240x240, Slice index 76, Field of view 240x240 mm
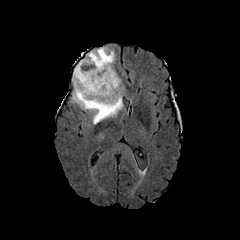
FLAIR magnetic resonance.
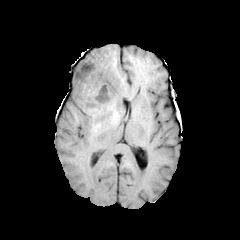
T1-weighted MR.
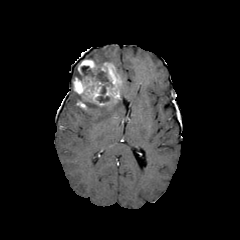
Post-contrast T1-weighted MR of the same slice.
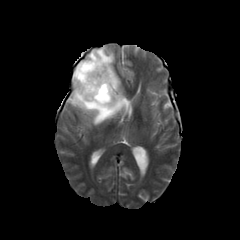
T2-weighted MRI.
3 non-enhancing tumor core regions appear at bbox(81, 66, 93, 75); bbox(97, 72, 107, 81); bbox(98, 96, 109, 101). The enhancing tumor is bounded by bbox(72, 58, 121, 109). 2 edema regions are located at bbox(86, 47, 115, 65); bbox(70, 90, 124, 124).